Slice 69/155. Head. Image width 240 mm.
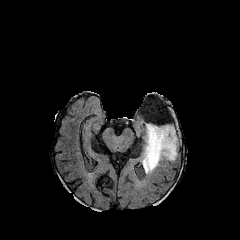
FLAIR MR image.
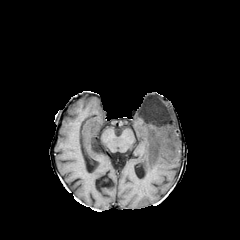
T1-weighted MR image.
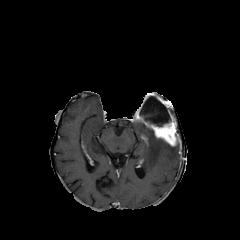
Same slice, post-contrast T1-weighted MRI.
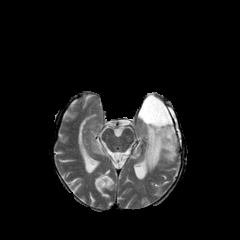
T2-weighted MR.
The non-enhancing tumor core lies within 135:96:173:126. The edema is at 140:124:178:174. The enhancing tumor lies within 137:114:177:146.